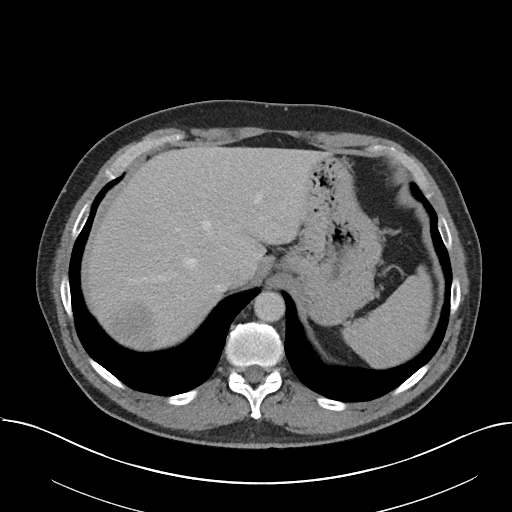

512x512 px. CT slice. Liver. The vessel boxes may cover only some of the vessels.
Liver tumor — region(108, 305, 157, 347).
Hepatic vessel — region(183, 258, 196, 267); region(217, 284, 228, 290); region(129, 277, 148, 281); region(158, 275, 162, 279); region(191, 233, 192, 234); region(202, 221, 211, 234); region(173, 273, 176, 275); region(176, 228, 179, 230); region(254, 195, 261, 202); region(257, 248, 264, 258).